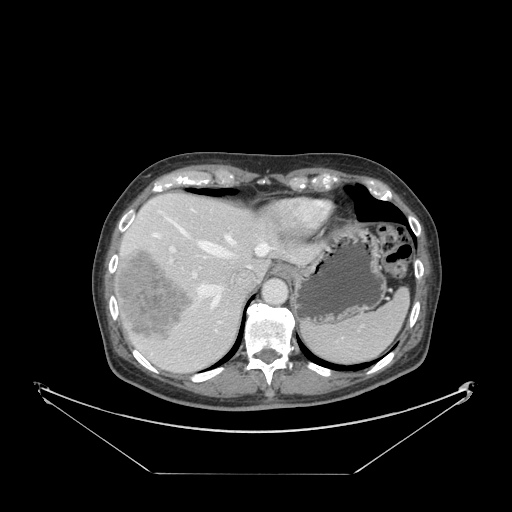
Abdomen. 512x512 px. CT scan slice.
Spleen at x1=302 y1=288 x2=410 y2=364.